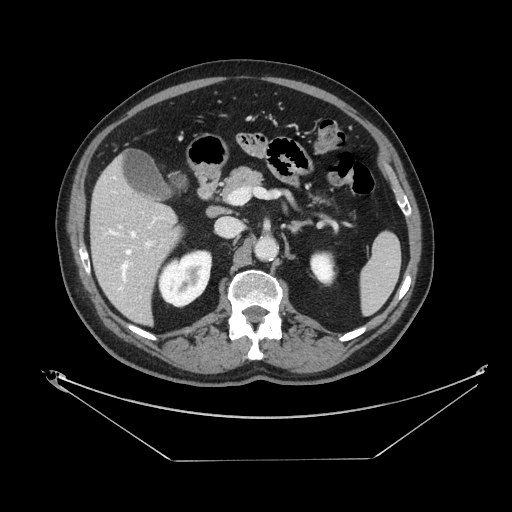
CT slice
The pancreas appears at x1=223, y1=167, x2=262, y2=198.